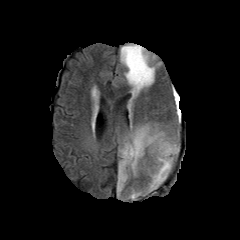
FLAIR magnetic resonance.
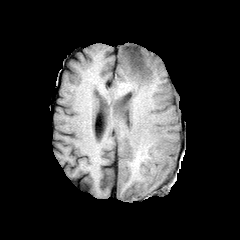
T1-weighted MR.
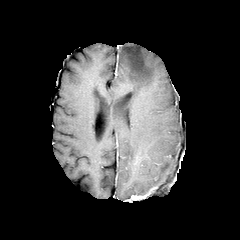
Post-contrast T1-weighted MR of the same slice.
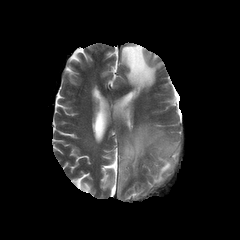
T2-weighted MR of the same slice.
Brain
{"edema": ["[118, 128, 157, 186]", "[148, 140, 179, 192]", "[119, 44, 160, 96]"], "non-enhancing_tumor_core": ["[126, 46, 148, 76]"]}